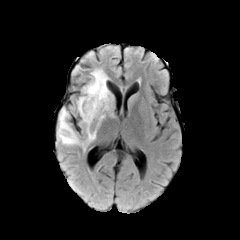
FLAIR MRI.
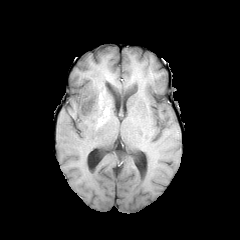
T1-weighted MR image.
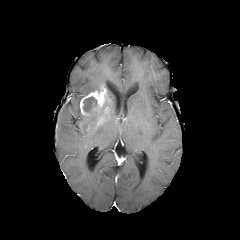
Same slice, post-contrast T1-weighted MR image.
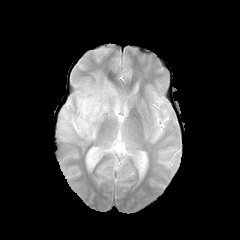
T2-weighted MR.
Brain
The enhancing tumor lies within (left=80, top=84, right=107, bottom=115). 2 edema regions are located at (left=57, top=90, right=113, bottom=150), (left=74, top=68, right=108, bottom=115). The non-enhancing tumor core is bounded by (left=78, top=96, right=98, bottom=119).